Slice index 76, Field of view 240x240 mm, Brain
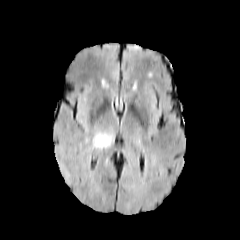
FLAIR MR image.
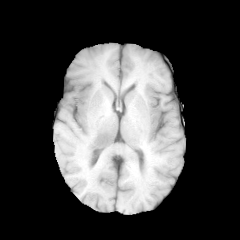
T1-weighted MR of the same slice.
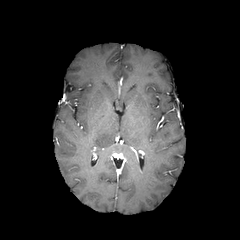
Same slice, post-contrast T1-weighted MRI.
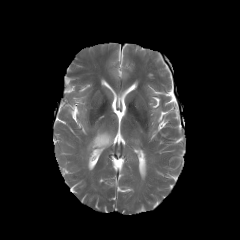
T2-weighted MR.
The edema lies within box(88, 131, 111, 151).